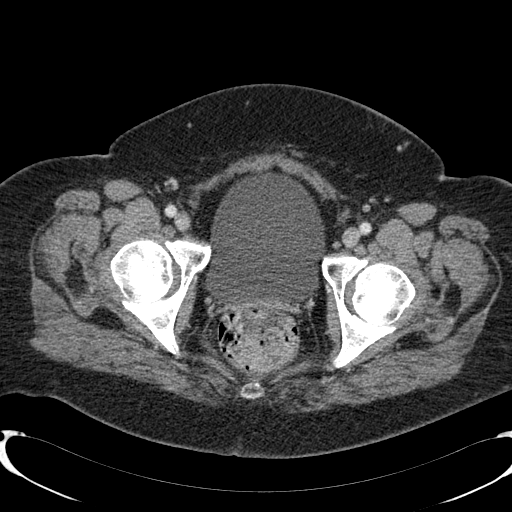

CT slice
Segmented structures:
- urinary bladder: box(206, 168, 324, 303)